CT slice 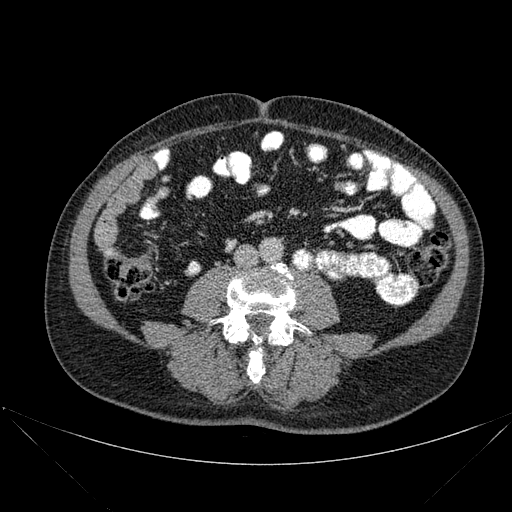 3 bone regions are located at {"x1": 253, "y1": 334, "x2": 261, "y2": 343}, {"x1": 216, "y1": 263, "x2": 310, "y2": 345}, {"x1": 247, "y1": 348, "x2": 264, "y2": 382}.